Field of view 391x391 mm, Slice index 96, Lower abdomen, CT slice
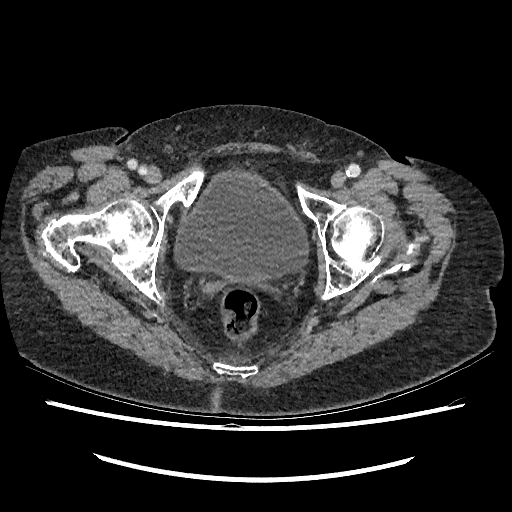

• urinary bladder: l=174, t=174, r=308, b=288